CT slice, Field of view 500x500 mm, Image size 512x512
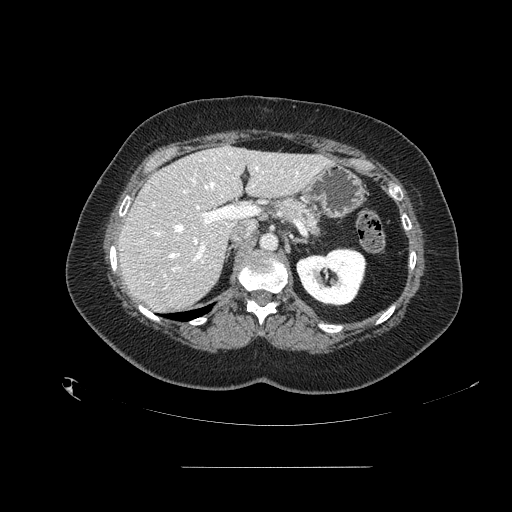

pancreas: left=269, top=196, right=322, bottom=238